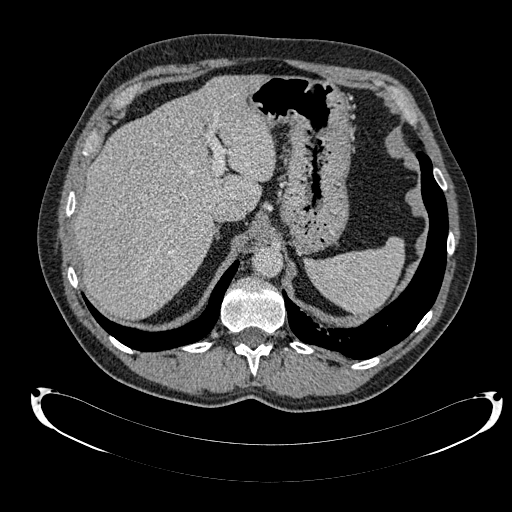 Computed tomography, Abdomen
<segmentation>
  <liver>bbox(74, 76, 275, 317)</liver>
</segmentation>